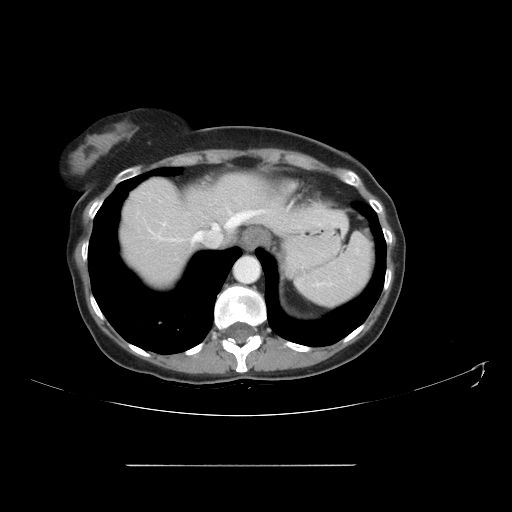 CT image; 512x512 px
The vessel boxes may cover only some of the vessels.
• hepatic vessel: rect(192, 232, 201, 241); rect(163, 223, 165, 225); rect(225, 210, 261, 227); rect(213, 224, 218, 228)